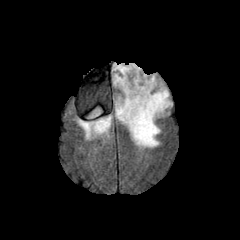
FLAIR MR.
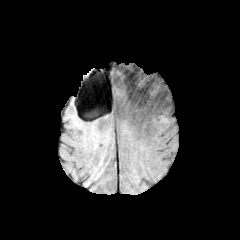
T1-weighted MR image.
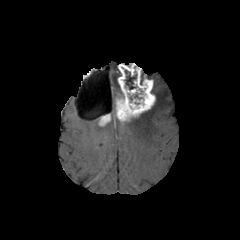
Post-contrast T1-weighted magnetic resonance.
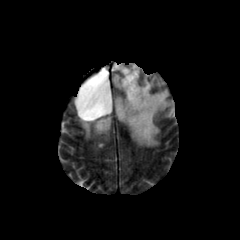
T2-weighted MR.
240x240 px
Non-enhancing tumor core — region(114, 88, 123, 113); region(126, 72, 135, 89).
Edema — region(112, 64, 119, 86); region(80, 120, 109, 136); region(86, 107, 101, 118); region(120, 75, 172, 147).
Enhancing tumor — region(116, 64, 155, 119); region(99, 115, 109, 125).